CT image, Abdomen, Slice 328 of 574

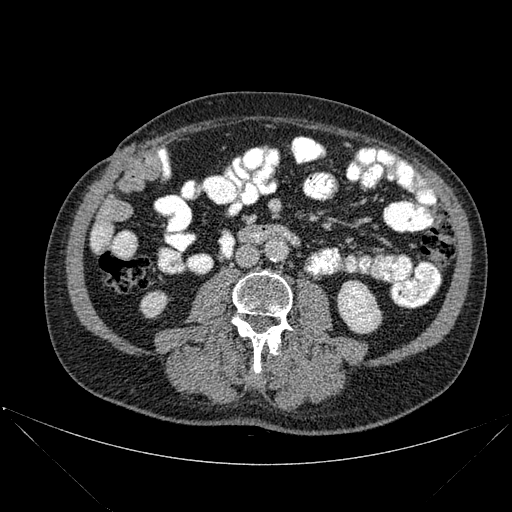
Kidney = [x1=141, y1=292, x2=166, y2=317], [x1=338, y1=281, x2=380, y2=332].
Bone = [x1=231, y1=270, x2=292, y2=372].